Slice index 74
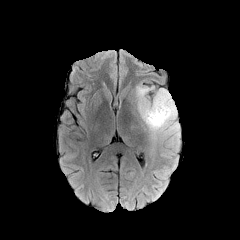
FLAIR MR image.
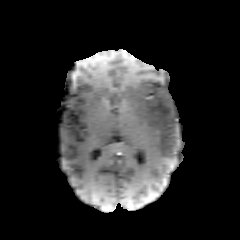
T1-weighted magnetic resonance.
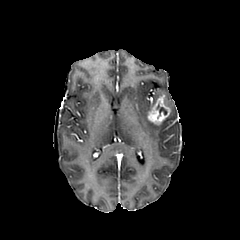
Post-contrast T1-weighted magnetic resonance of the same slice.
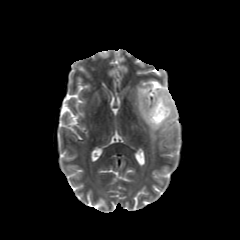
T2-weighted magnetic resonance of the same slice.
edema: (135, 82, 180, 158) | enhancing tumor: (147, 94, 170, 125) | non-enhancing tumor core: (158, 106, 167, 114)